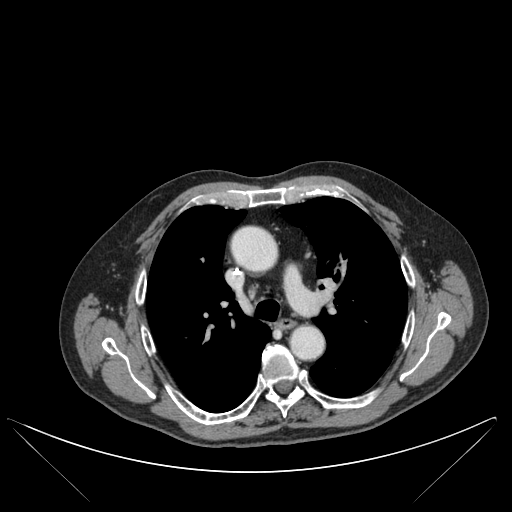

CT slice

lung: <box>147,205,278,412</box>, <box>280,197,407,397</box> | bone: <box>102,338,155,398</box>, <box>238,187,289,206</box>, <box>135,271,146,303</box>, <box>400,312,450,380</box>, <box>141,326,154,354</box>, <box>402,312,414,346</box>, <box>166,345,376,424</box>, <box>401,256,414,285</box>